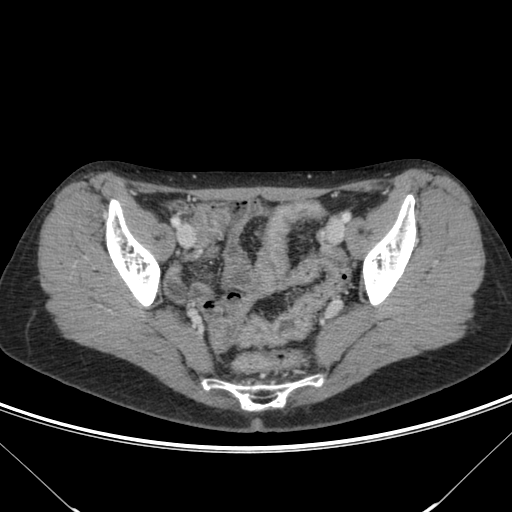
CT | 512x512
Segmented structures:
• colon tumor: l=239, t=295, r=318, b=348